CT. 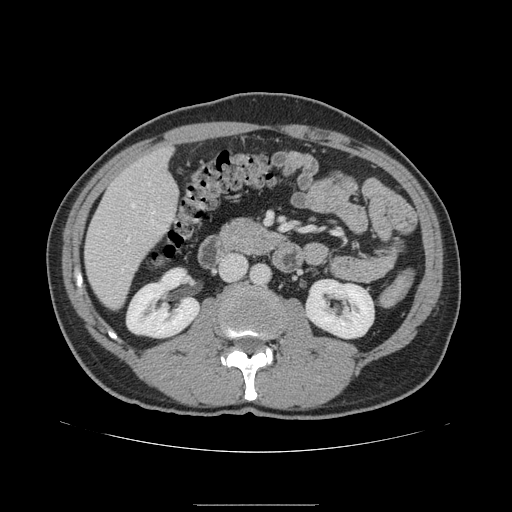
Pancreas: bbox(220, 219, 284, 255).